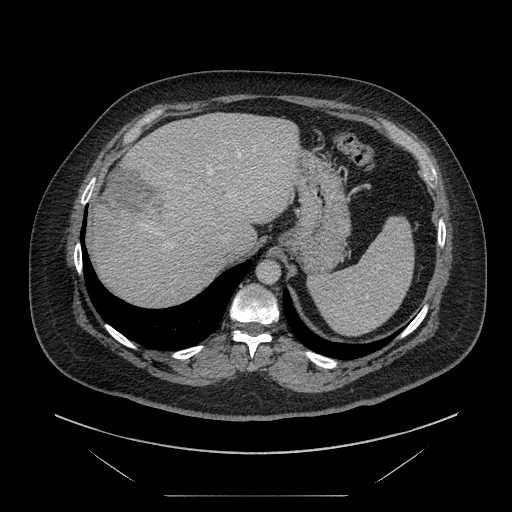

Abdomen; CT slice
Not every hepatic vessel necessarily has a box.
<segmentation>
  <liver_tumor>(98,166,164,221)</liver_tumor>
  <hepatic_vessel>(151,229,154,231), (164,245,166,246), (168,243,172,246)</hepatic_vessel>
</segmentation>